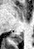 Hippocampus | 34x49 px | MRI slice
The posterior hippocampus is bounded by 12, 33, 22, 43.